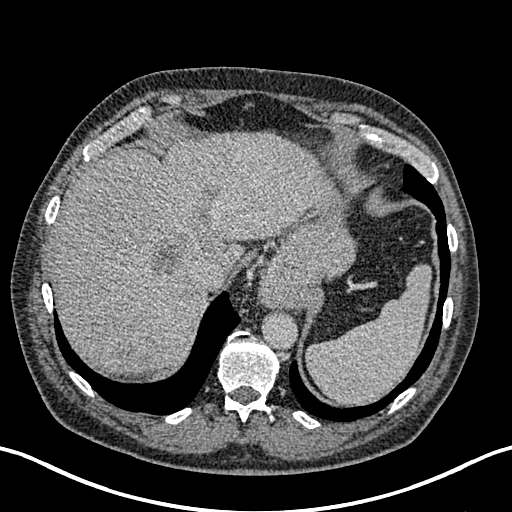 Liver | CT scan slice
6 focal liver lesion regions are bounded by (196, 236, 215, 256), (149, 238, 196, 276), (167, 280, 202, 302), (209, 189, 218, 198), (114, 342, 134, 365), (191, 205, 211, 224). 2 liver regions are located at (192, 252, 201, 262), (50, 131, 326, 373).